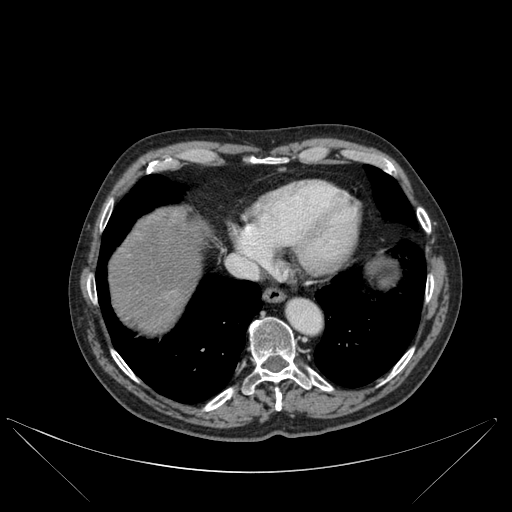 CT slice. Liver. 512x512.
Liver = rect(109, 217, 210, 334).
Bone = rect(417, 208, 430, 232); rect(147, 162, 156, 173); rect(275, 388, 281, 410); rect(111, 350, 136, 380); rect(426, 276, 433, 300); rect(249, 158, 285, 163); rect(87, 281, 96, 302); rect(382, 160, 393, 172); rect(100, 203, 111, 228); rect(242, 317, 332, 394); rect(389, 348, 413, 378); rect(204, 388, 233, 410).
Lung = rect(364, 165, 417, 229); rect(95, 174, 262, 403); rect(314, 240, 426, 387).